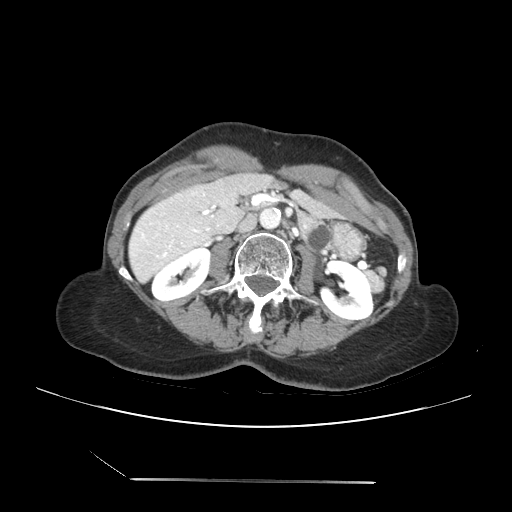
Abdomen, Computed tomography, Image size 512x512
pancreatic_tumor:
  - <bbox>308, 225, 330, 250</bbox>
pancreas:
  - <bbox>297, 211, 334, 255</bbox>